CT image; Abdomen; Slice 32/41
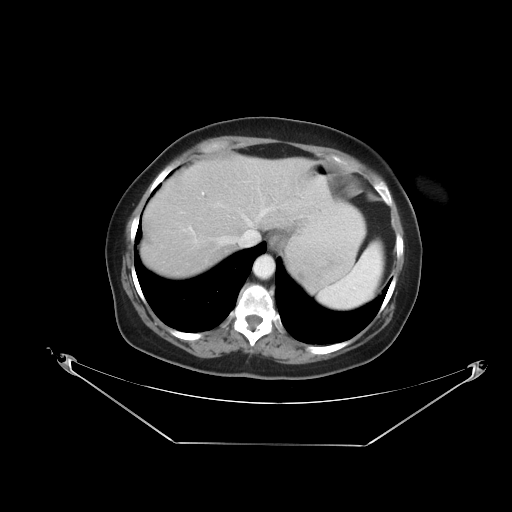 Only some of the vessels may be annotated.
Hepatic vessel: bounding box (256,206,278,219), (188,226,194,236), (244,217,255,239), (218,236,239,243), (194,238,197,243).